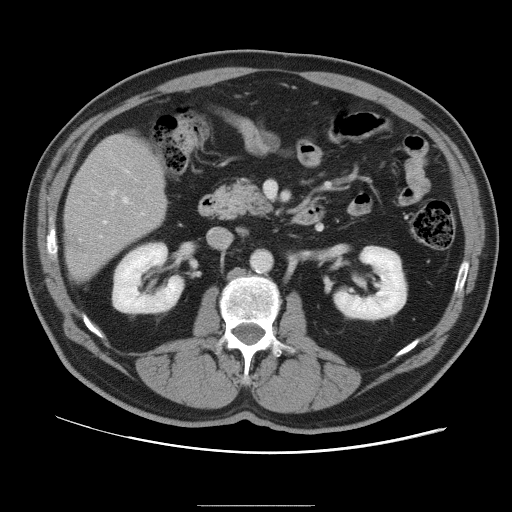 512x512 px | Computed tomography

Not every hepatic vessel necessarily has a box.
{"hepatic_vessel": ["region(111, 189, 116, 194)", "region(99, 235, 101, 237)", "region(123, 197, 131, 203)", "region(138, 212, 143, 216)", "region(94, 190, 98, 193)", "region(103, 220, 106, 223)", "region(135, 179, 136, 180)", "region(125, 169, 129, 172)"], "liver_tumor": ["region(69, 231, 79, 250)"]}